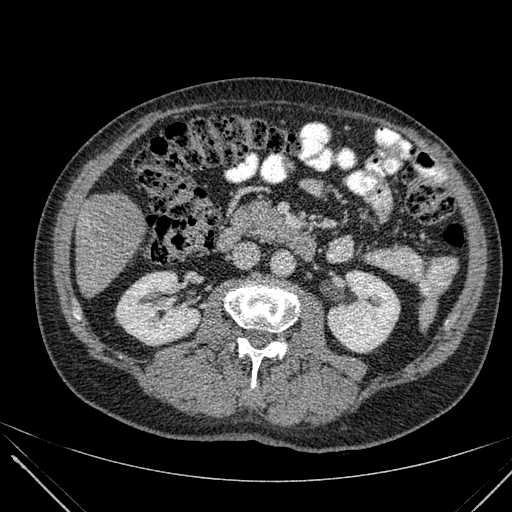
Abdomen, CT
Liver = (76,192,146,294).
Kidney = (116,272,199,344), (328,271,399,352).